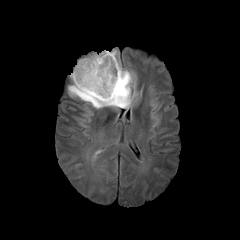
FLAIR MR image.
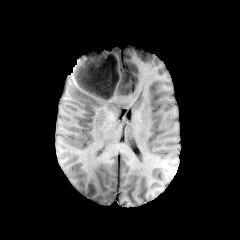
Same slice, T1-weighted MRI.
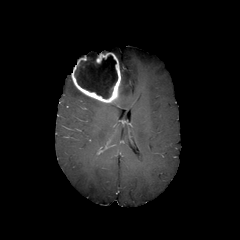
Post-contrast T1-weighted MRI of the same slice.
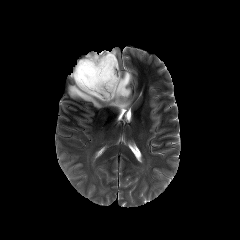
T2-weighted MRI.
Brain
The edema lies within region(68, 48, 138, 111). The enhancing tumor is at region(71, 52, 120, 104). The non-enhancing tumor core is bounded by region(74, 54, 117, 98).